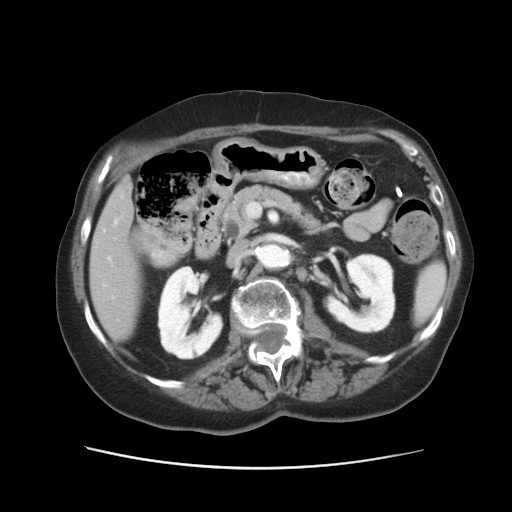
512x512 | CT slice
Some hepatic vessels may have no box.
Hepatic vessel: (103,230,104,232), (120,195,122,197), (113,219,118,225), (244,201,263,219), (107,257,111,262), (103,284,104,286).